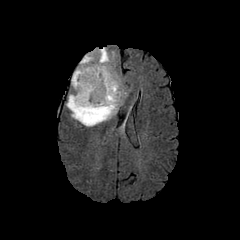
FLAIR MR image.
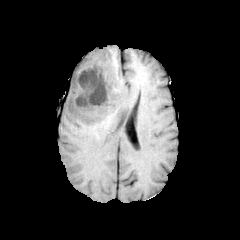
Same slice, T1-weighted MRI.
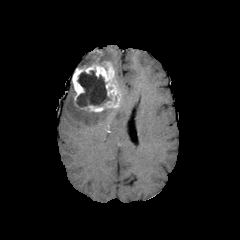
Post-contrast T1-weighted MRI.
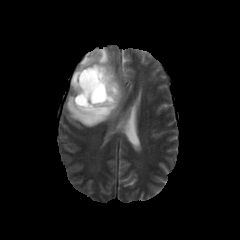
Same slice, T2-weighted magnetic resonance.
Head
Enhancing tumor at [71, 55, 120, 111].
Edema at [79, 47, 110, 66], [66, 91, 118, 127].
Non-enhancing tumor core at [75, 71, 111, 107].